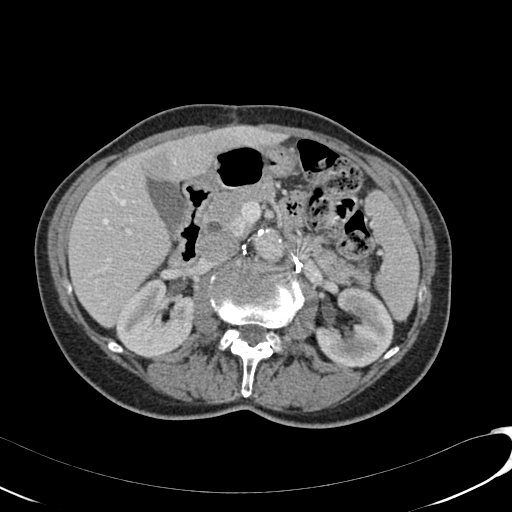

CT.
The liver is bounded by (69,127,286,326). 2 hepatic lesion regions are bounded by (147,156,169,176), (213,146,227,155). 2 kidney regions are bounded by (316,288,392,366), (117,280,194,356).